Image size 240x240; Brain
FLAIR magnetic resonance.
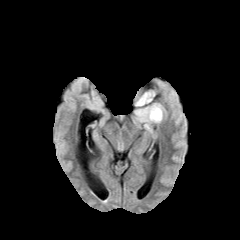
T1-weighted MR image.
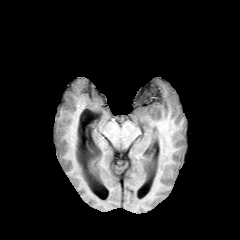
Post-contrast T1-weighted MRI.
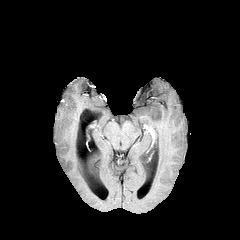
T2-weighted MR.
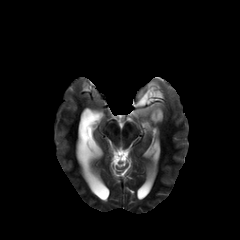
The edema lies within x1=133 y1=99 x2=164 y2=124. The non-enhancing tumor core lies within x1=138 y1=86 x2=156 y2=106.